Slice index 55.
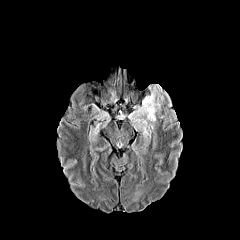
FLAIR magnetic resonance.
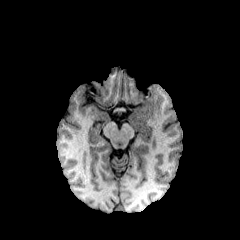
T1-weighted MR.
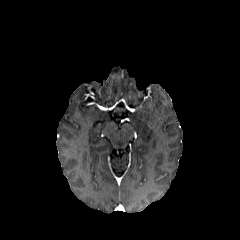
Post-contrast T1-weighted MRI of the same slice.
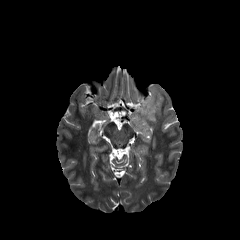
T2-weighted MR image.
Annotated regions:
- edema: x1=129, y1=88, x2=164, y2=143